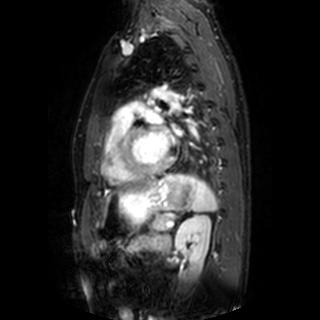

MR image | Cardiac
left_atrium:
  - 173:126:184:135
  - 145:112:169:155